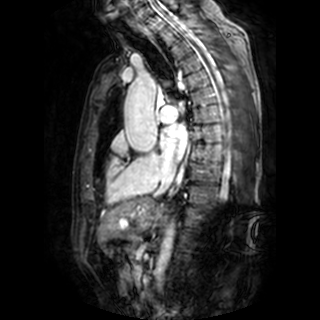

MRI | Image size 320x320
left atrium: bbox(160, 124, 187, 161)